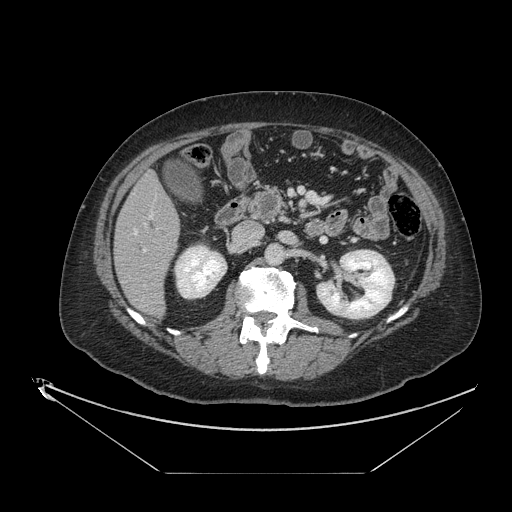

CT; Abdomen
The pancreas appears at [x1=252, y1=187, x2=286, y2=221]. The pancreatic tumor lies within [x1=260, y1=194, x2=277, y2=214].